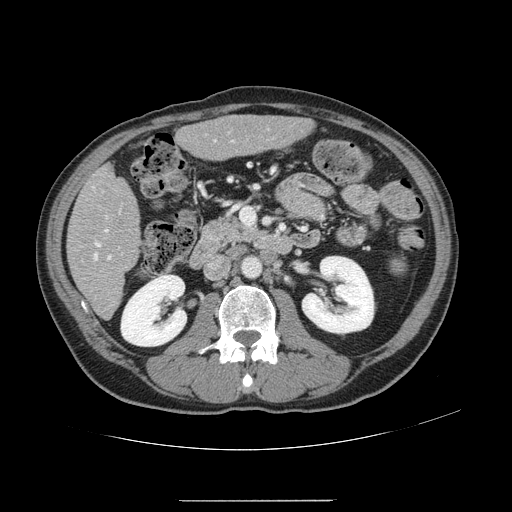
CT, Abdomen

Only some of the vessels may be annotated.
Hepatic vessel at rect(92, 187, 94, 189); rect(94, 253, 97, 260); rect(231, 140, 233, 142); rect(108, 256, 110, 258); rect(105, 229, 107, 231); rect(95, 242, 100, 246).